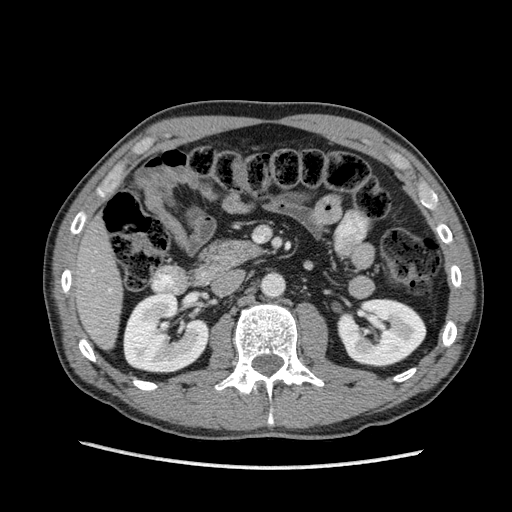

512x512 | CT image
2 kidney regions are bounded by <box>124,293,207,371</box>, <box>339,300,425,364</box>. The liver is bounded by <box>65,215,123,349</box>.